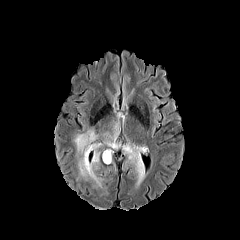
FLAIR MR image.
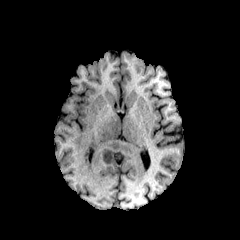
T1-weighted MRI of the same slice.
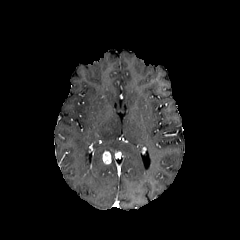
Post-contrast T1-weighted magnetic resonance.
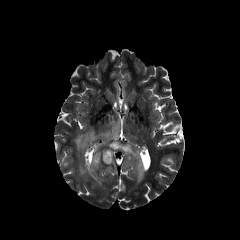
Same slice, T2-weighted MR.
240x240 px
edema:
  - x1=121, y1=143, x2=144, y2=179
  - x1=107, y1=138, x2=121, y2=149
  - x1=75, y1=131, x2=102, y2=187
enhancing_tumor:
  - x1=102, y1=150, x2=111, y2=164